512x512. Head. Computed tomography.

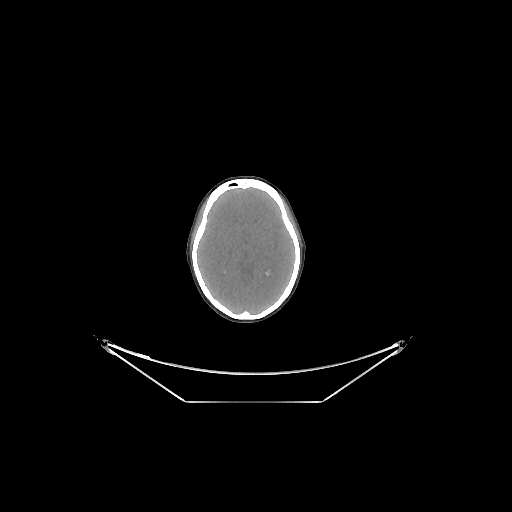
{
  "brain": [
    "rect(196, 187, 295, 314)"
  ]
}